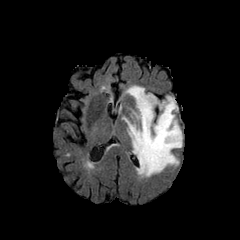
FLAIR magnetic resonance.
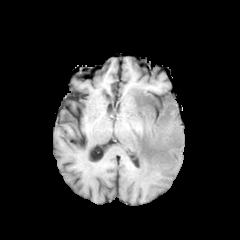
Same slice, T1-weighted MRI.
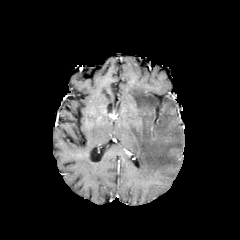
Post-contrast T1-weighted MRI.
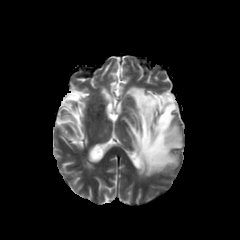
T2-weighted MRI of the same slice.
Edema: bounding box <box>121,85,182,176</box>.